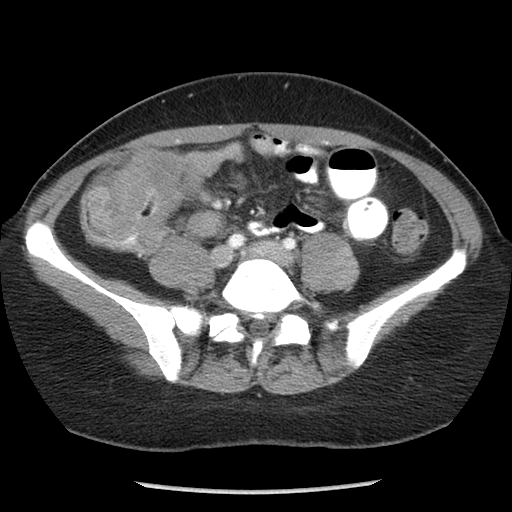 CT. Image size 512x512.
The colon tumor is bounded by 86:151:181:252.